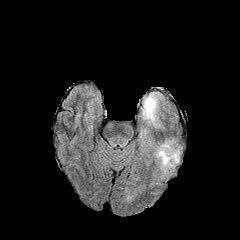
FLAIR MR image.
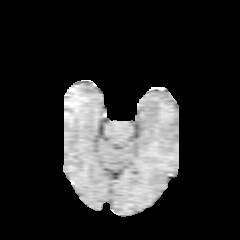
T1-weighted MRI of the same slice.
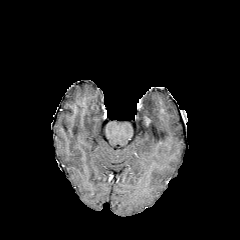
Post-contrast T1-weighted magnetic resonance.
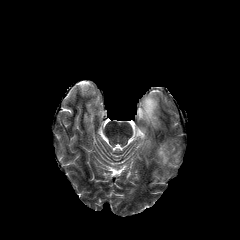
T2-weighted MR image of the same slice.
Brain; Image size 240x240
Edema — [154,140,183,167], [138,92,165,128], [138,126,152,146].